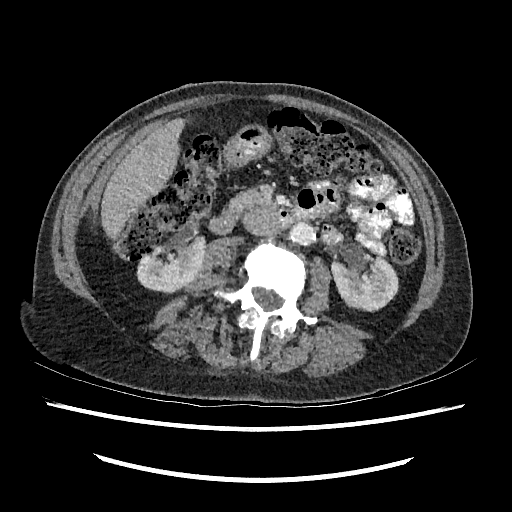 CT image; Liver
<segmentation>
  <kidney>[331, 257, 397, 310], [137, 244, 204, 291]</kidney>
  <liver>[102, 118, 185, 238]</liver>
  <hepatic_lesion>[146, 144, 155, 152]</hepatic_lesion>
</segmentation>